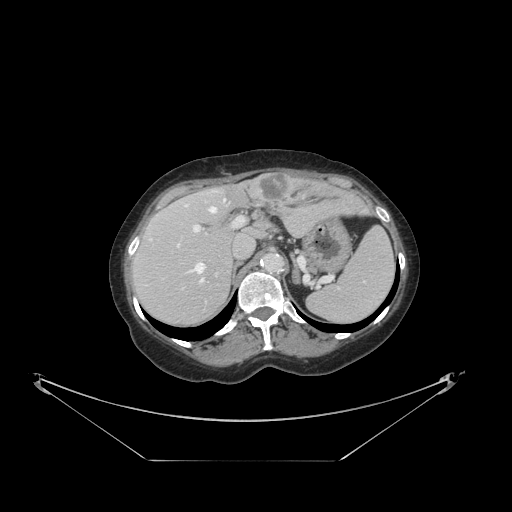

Computed tomography
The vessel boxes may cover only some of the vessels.
liver tumor: 252 173 290 203 | hepatic vessel: 209 207 215 212, 191 225 200 232, 185 205 188 205, 232 216 246 226, 177 244 179 246, 224 199 225 201, 234 244 254 257, 200 278 203 283, 188 262 204 273